FLAIR MR.
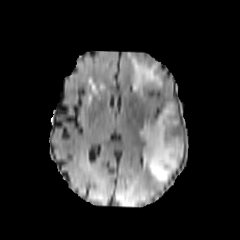
T1-weighted MRI.
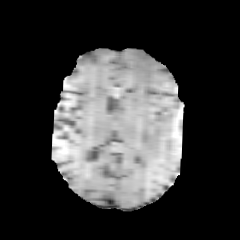
Post-contrast T1-weighted MRI.
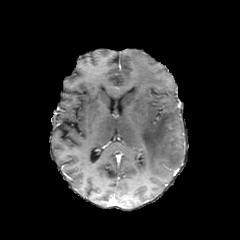
T2-weighted magnetic resonance.
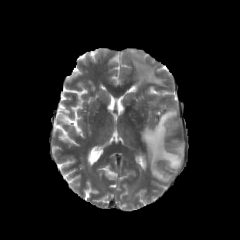
Image size 240x240
<segmentation>
  <edema><bbox>137, 103, 183, 182</bbox>, <bbox>128, 52, 164, 92</bbox></edema>
</segmentation>